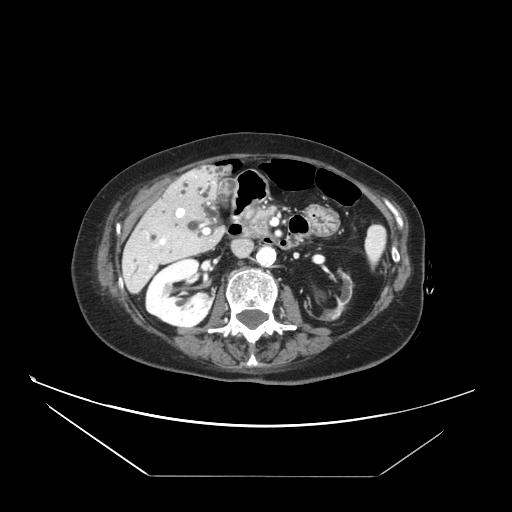

CT scan slice; 512x512 px
The pancreatic tumor appears at 255:216:268:234. The pancreas lies within 243:208:276:238.